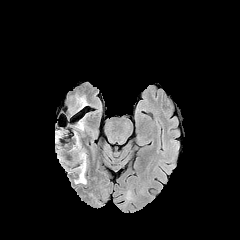
FLAIR MRI.
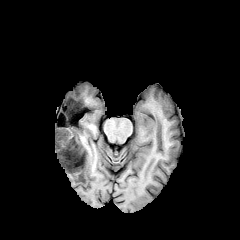
T1-weighted magnetic resonance of the same slice.
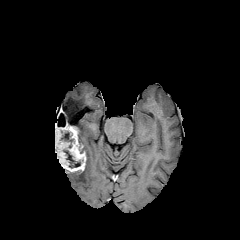
Post-contrast T1-weighted MR image.
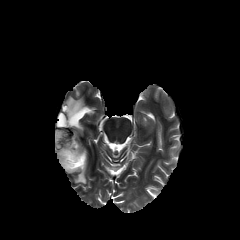
T2-weighted MR.
Head; Image size 240x240
Edema — [73, 162, 87, 183], [75, 116, 84, 135], [68, 103, 79, 115], [76, 96, 87, 109].
Enhancing tumor — [55, 124, 86, 171].
Non-enhancing tumor core — [68, 99, 81, 109], [60, 128, 73, 143], [64, 150, 81, 167].